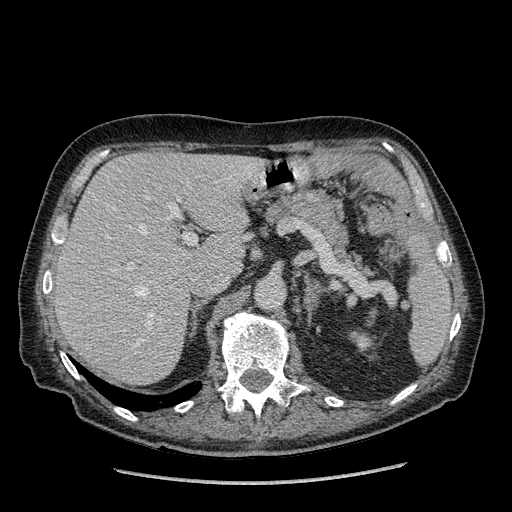

Computed tomography

The liver is at [56,152,258,385]. The kidney is bounded by [350,331,371,350].